CT image, Image size 512x512, Abdomen

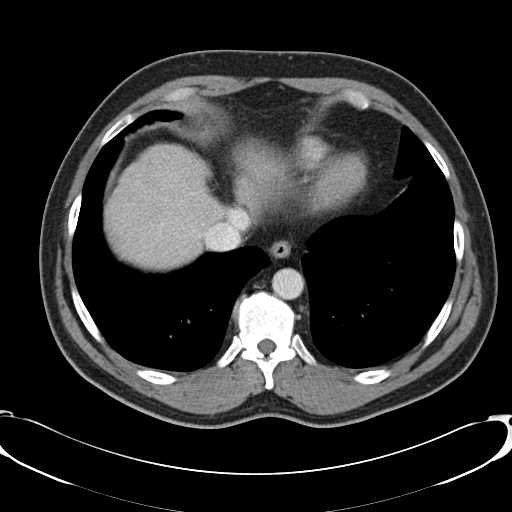 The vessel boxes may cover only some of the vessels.
Hepatic vessel: 197 233 200 236, 206 211 247 248, 165 197 166 200, 158 225 160 226.